Head, Slice index 64, Image size 240x240
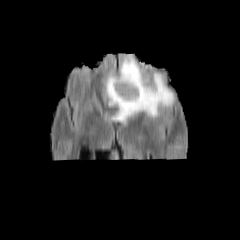
FLAIR MR image.
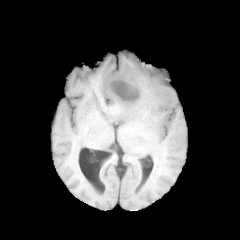
T1-weighted MR image.
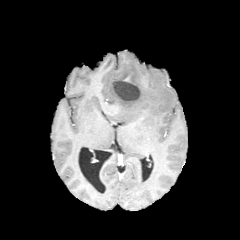
Post-contrast T1-weighted MRI.
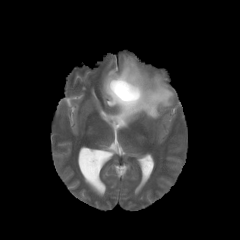
T2-weighted MR image.
edema:
  - <bbox>101, 56, 174, 126</bbox>
  - <bbox>102, 69, 113, 95</bbox>
non-enhancing_tumor_core:
  - <bbox>106, 74, 145, 112</bbox>